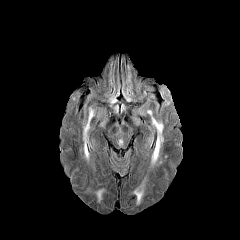
FLAIR MRI.
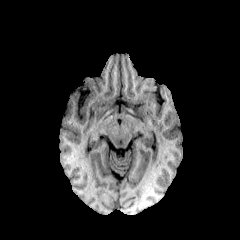
T1-weighted magnetic resonance.
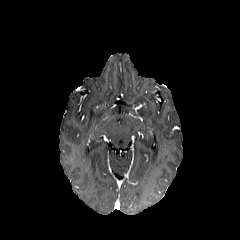
Post-contrast T1-weighted magnetic resonance.
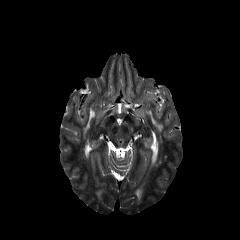
T2-weighted MR image.
Brain
• edema: region(83, 108, 95, 159); region(97, 189, 103, 200); region(149, 118, 163, 169); region(134, 182, 144, 204)